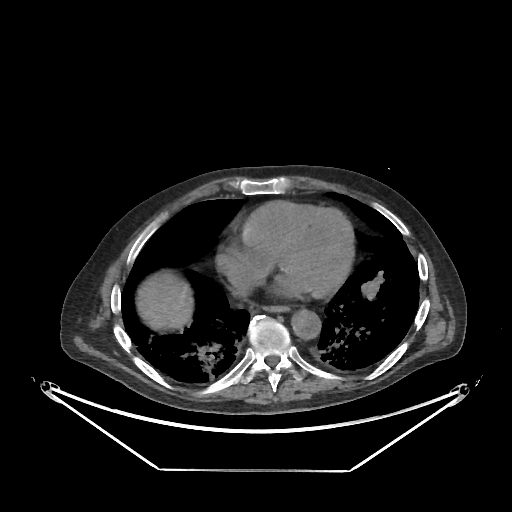

512x512, CT, Liver
The liver is located at [138,274,192,333].